Slice index 457 | CT

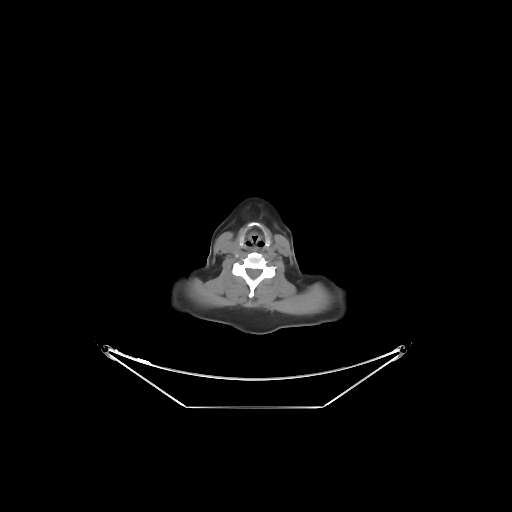
The bone is at 232:252:274:296.